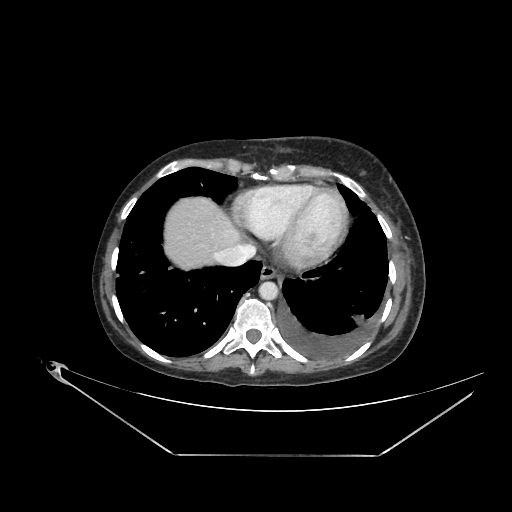

Abdomen. Computed tomography. Annotated regions:
- liver: [166, 196, 241, 269]